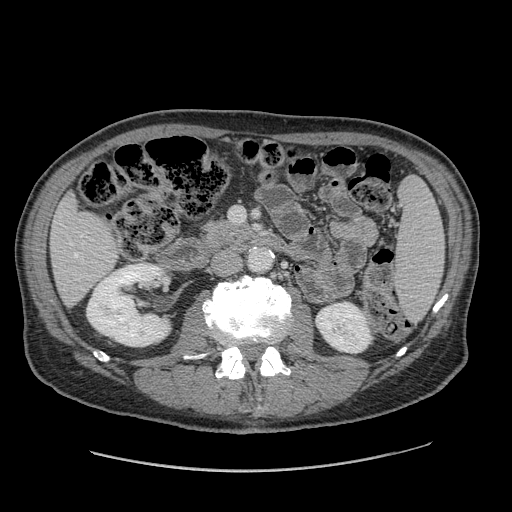

512x512 px | CT scan slice

Pancreas — l=207, t=221, r=248, b=242.